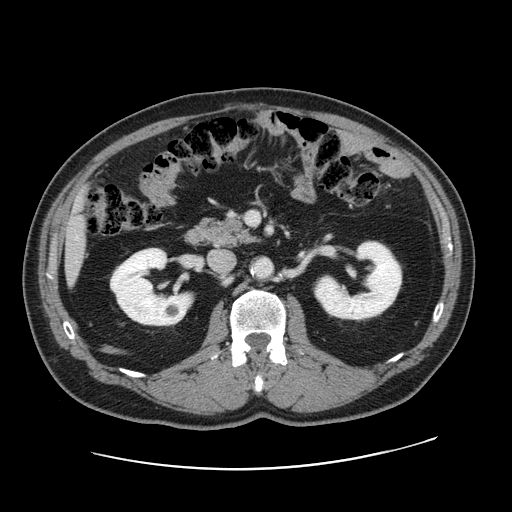

CT image. Abdomen.
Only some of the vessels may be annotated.
2 hepatic vessel regions appear at (left=70, top=274, right=72, bottom=277), (left=73, top=197, right=82, bottom=219).